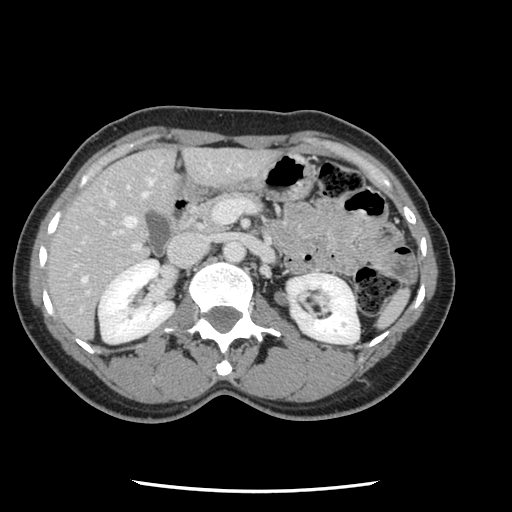 CT slice. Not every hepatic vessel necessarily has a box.
Hepatic vessel — left=142, top=191, right=147, bottom=196; left=124, top=216, right=135, bottom=226; left=119, top=230, right=121, bottom=232; left=147, top=177, right=153, bottom=183; left=110, top=200, right=113, bottom=205; left=82, top=277, right=86, bottom=281; left=132, top=243, right=138, bottom=249.